Slice index 15 | Medial temporal lobe | Magnetic resonance

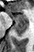 {
  "posterior_hippocampus": [
    {"x1": 14, "y1": 21, "x2": 27, "y2": 35}
  ],
  "anterior_hippocampus": [
    {"x1": 11, "y1": 14, "x2": 27, "y2": 21},
    {"x1": 8, "y1": 13, "x2": 11, "y2": 14}
  ]
}